Brain, Slice 71/155, Field of view 240 mm wide, 1.00 mm slice spacing
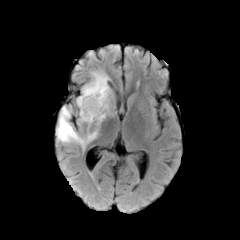
FLAIR magnetic resonance.
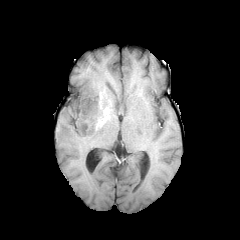
T1-weighted magnetic resonance of the same slice.
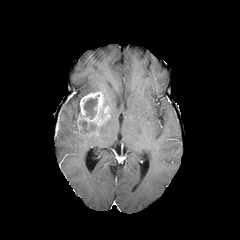
Post-contrast T1-weighted magnetic resonance.
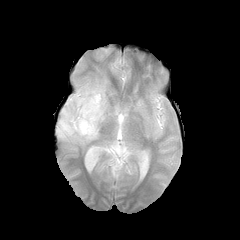
T2-weighted MR image.
The edema lies within l=56, t=70, r=113, b=150. The enhancing tumor is located at l=78, t=90, r=104, b=122. 3 non-enhancing tumor core regions are bounded by l=84, t=97, r=97, b=119; l=77, t=88, r=105, b=120; l=77, t=119, r=96, b=136.